CT. Pelvis. 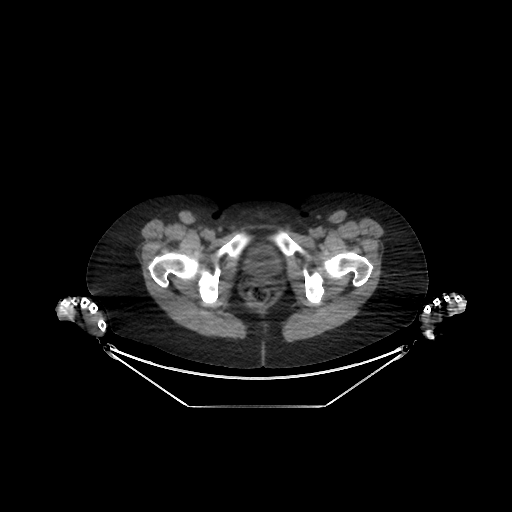 urinary bladder: <box>241,243,286,279</box>